Field of view 353x353 mm. CT scan slice.

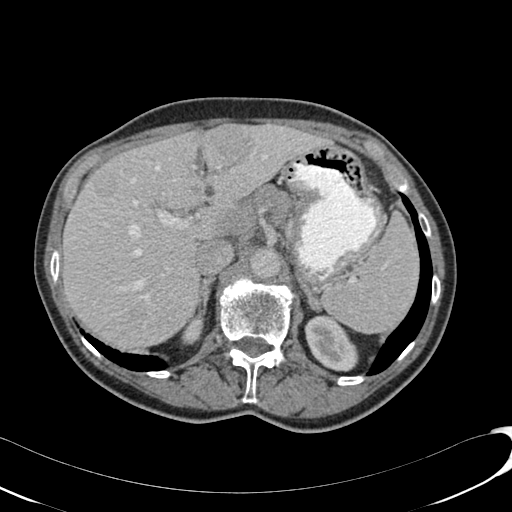

hepatic_lesion:
  - 191 185 200 193
  - 93 157 119 196
  - 211 124 254 166
  - 131 308 142 319
liver:
  - 62 124 333 347
kidney:
  - 305 316 356 370
  - 183 320 201 342